FLAIR MR.
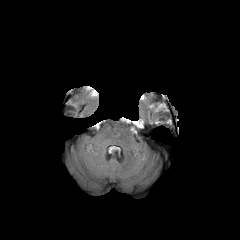
T1-weighted MR.
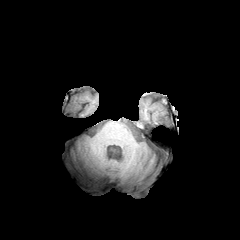
Post-contrast T1-weighted MR image.
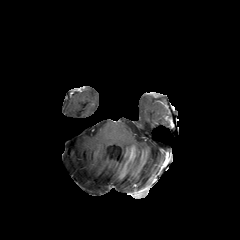
T2-weighted MR image.
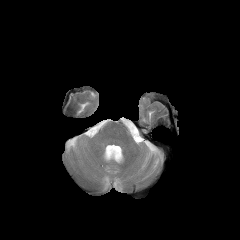
Brain
Non-enhancing tumor core at rect(106, 147, 118, 157).
Edema at rect(126, 122, 135, 134); rect(102, 144, 119, 159).